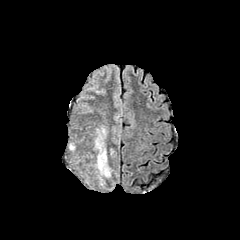
FLAIR magnetic resonance.
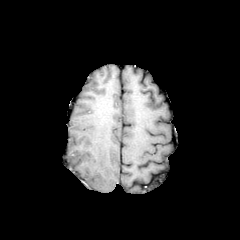
T1-weighted MR image.
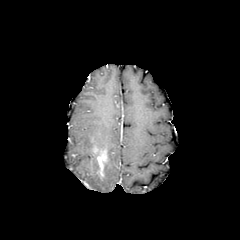
Post-contrast T1-weighted MRI of the same slice.
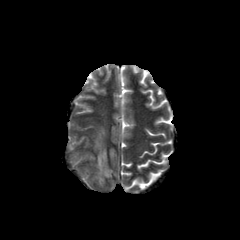
T2-weighted MR image.
Head. 240x240 px.
edema:
  - <box>103,161,110,177</box>
  - <box>95,135,102,156</box>
enhancing_tumor:
  - <box>97,149,107,176</box>